CT slice. Image width 429 mm. Abdomen. 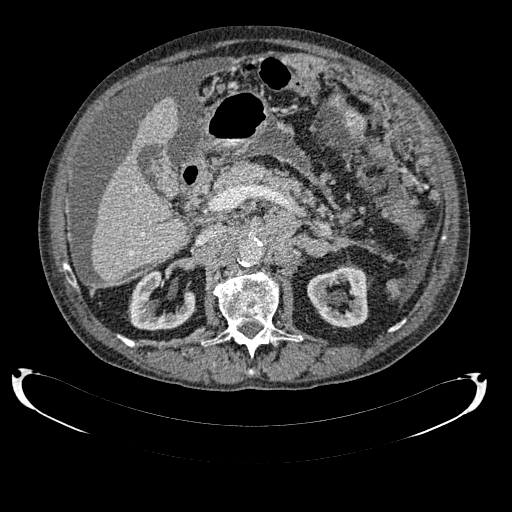 liver:
  - [92, 97, 187, 282]
kidney:
  - [130, 271, 194, 329]
  - [307, 267, 367, 326]